FLAIR MR.
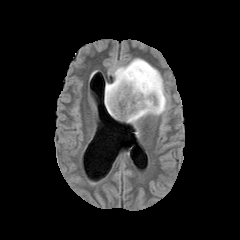
T1-weighted MRI.
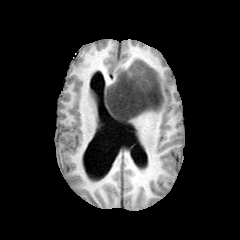
Post-contrast T1-weighted MRI.
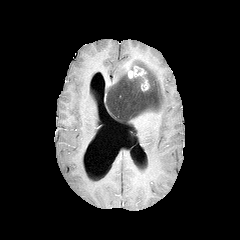
T2-weighted MRI.
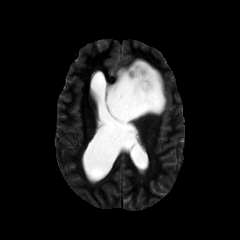
Head
non-enhancing tumor core: {"x1": 105, "y1": 62, "x2": 163, "y2": 122} | edema: {"x1": 105, "y1": 57, "x2": 169, "y2": 124} | enhancing tumor: {"x1": 123, "y1": 63, "x2": 150, "y2": 91}